CT | 512x512 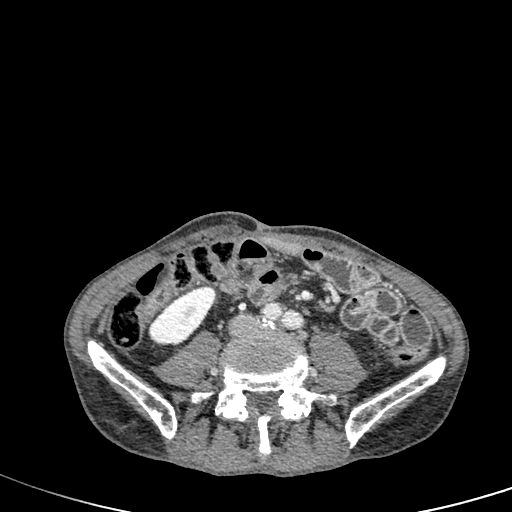

kidney:
  - {"x1": 150, "y1": 287, "x2": 214, "y2": 343}